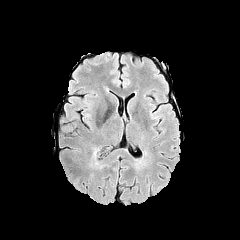
FLAIR MR.
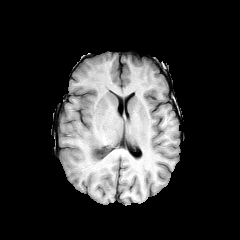
T1-weighted MR of the same slice.
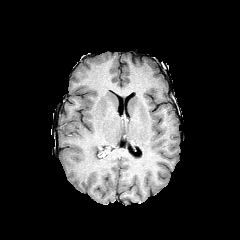
Post-contrast T1-weighted MR image of the same slice.
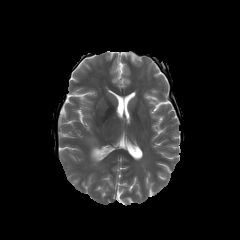
T2-weighted MR.
Brain; Image size 240x240
Annotated regions:
- edema: 91 146 101 165